240x240 px. Head.
FLAIR MRI.
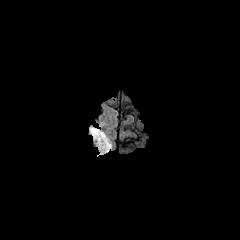
T1-weighted MR.
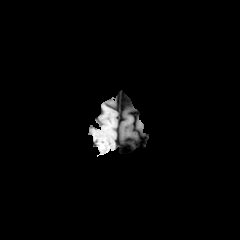
Post-contrast T1-weighted magnetic resonance.
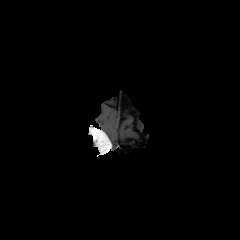
T2-weighted magnetic resonance.
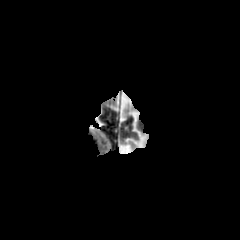
<segmentation>
  <enhancing_tumor><box>89,125,111,154</box></enhancing_tumor>
</segmentation>